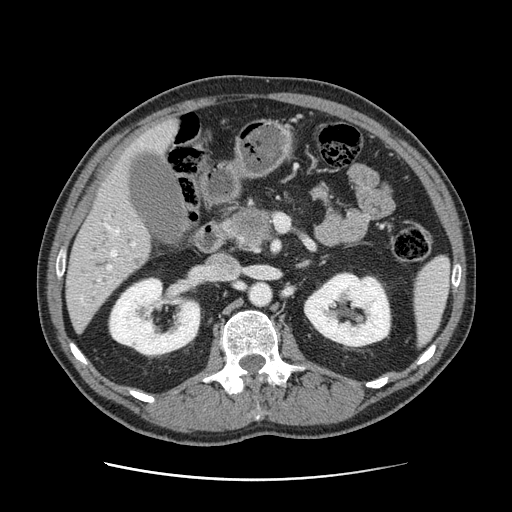
Computed tomography
Pancreatic tumor = <bbox>229, 210, 270, 247</bbox>.
Pancreas = <bbox>220, 207, 272, 248</bbox>.